Abdomen | Image size 512x512 | Slice 502 of 624 | CT scan slice
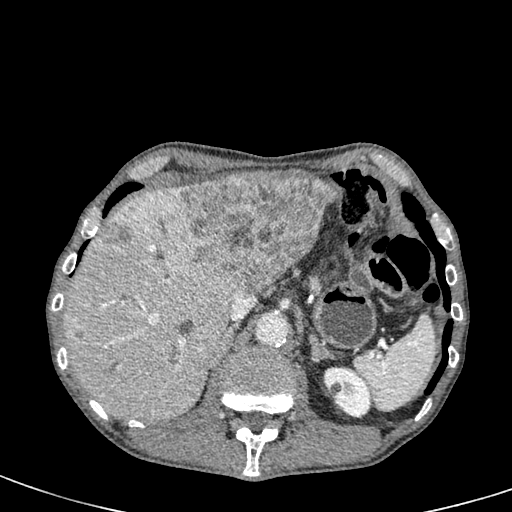
{"kidney": ["324, 367, 372, 419"], "liver": ["63, 186, 244, 421", "279, 171, 319, 179", "259, 281, 273, 296"], "hepatic_lesion": ["102, 223, 131, 242", "184, 173, 335, 292"]}